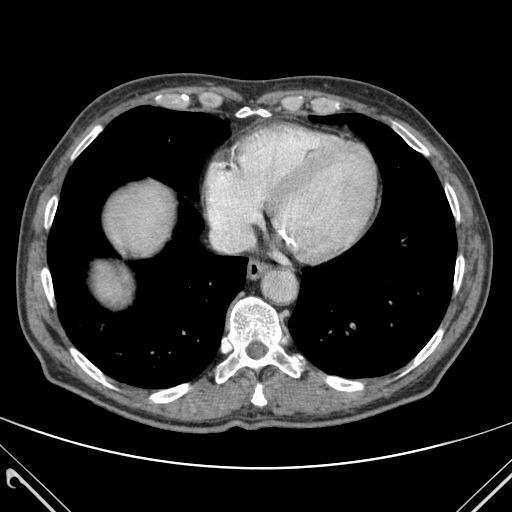

Computed tomography
lung: rect(47, 106, 247, 388); rect(289, 113, 456, 377) | bone: rect(216, 297, 300, 383); rect(408, 330, 442, 370); rect(150, 384, 188, 402); rect(71, 349, 111, 387); rect(236, 107, 270, 116); rect(252, 384, 266, 405); rect(445, 185, 459, 219); rect(45, 195, 57, 227); rect(454, 256, 463, 289); rect(391, 122, 428, 154); rect(72, 126, 100, 156); rect(41, 266, 53, 305); rect(326, 377, 362, 391) | liver: rect(95, 264, 129, 301); rect(105, 182, 172, 256)